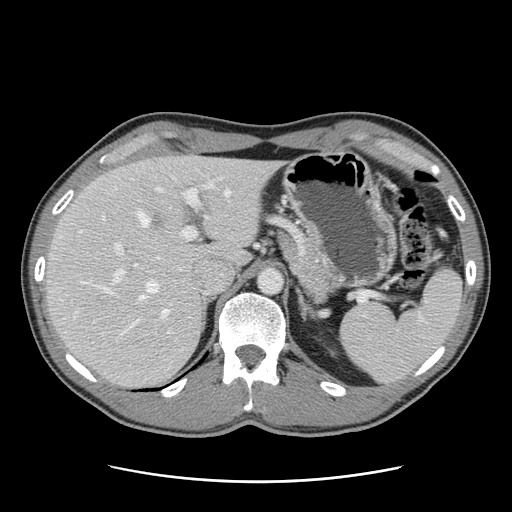

CT image, Liver
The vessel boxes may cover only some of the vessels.
Liver tumor: bounding box 152:214:163:229.
Top 15 of 19 hepatic vessel regions: bounding box 138:212:149:225, 162:309:167:316, 102:216:104:218, 184:188:198:204, 146:280:157:293, 92:284:109:292, 82:281:91:283, 114:243:121:253, 205:182:213:187, 224:189:229:194, 112:270:123:283, 182:227:195:239, 139:295:145:298, 156:188:162:191, 121:320:138:334.